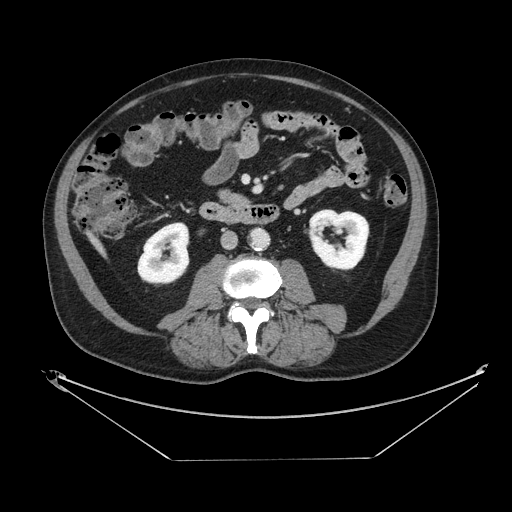

512x512 px, CT
Findings:
- pancreas: [x1=219, y1=189, x2=249, y2=205]